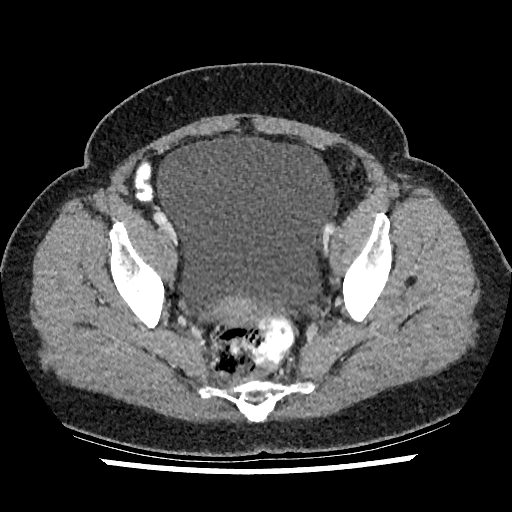

CT image | Pelvis
Urinary bladder: bounding box bbox(156, 134, 335, 318).